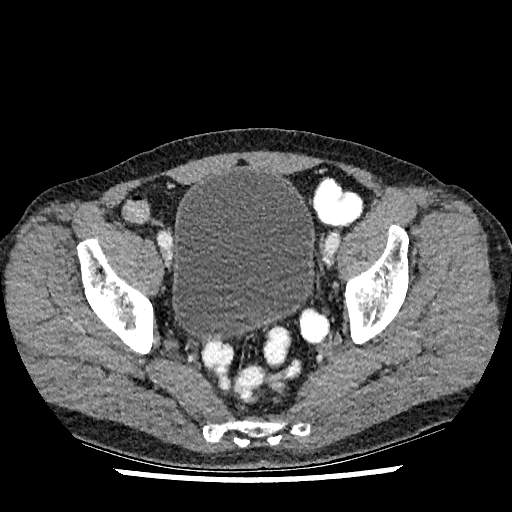
512x512 | Lower abdomen | CT slice

Urinary bladder = bbox=[172, 169, 313, 341].